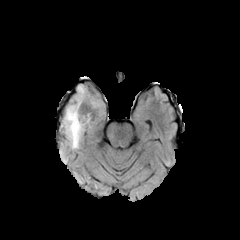
FLAIR MR.
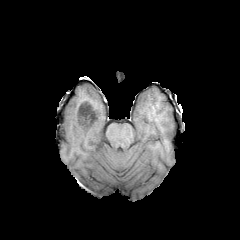
T1-weighted MR of the same slice.
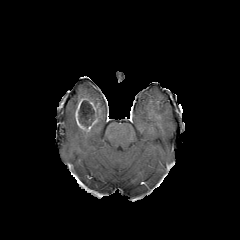
Same slice, post-contrast T1-weighted MRI.
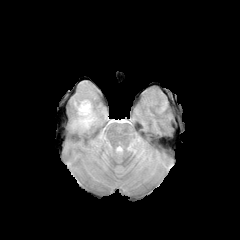
Same slice, T2-weighted magnetic resonance.
Brain
<segmentation>
  <non-enhancing_tumor_core>region(78, 99, 97, 128)</non-enhancing_tumor_core>
  <enhancing_tumor>region(76, 104, 85, 128)</enhancing_tumor>
  <edema>region(65, 86, 100, 149)</edema>
</segmentation>